FLAIR magnetic resonance.
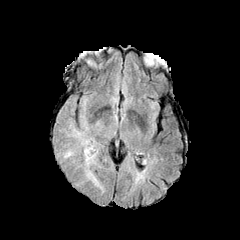
T1-weighted MR.
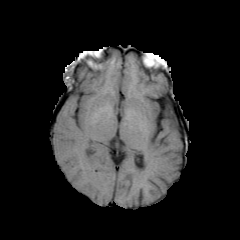
Post-contrast T1-weighted MR.
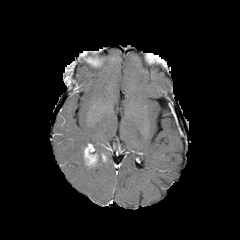
T2-weighted MR.
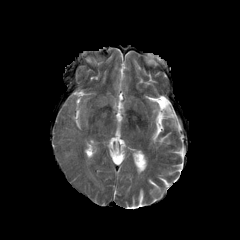
Brain
Enhancing tumor: bounding box 84, 144, 96, 166.
Edema: bounding box 81, 121, 92, 132; 73, 132, 105, 191.